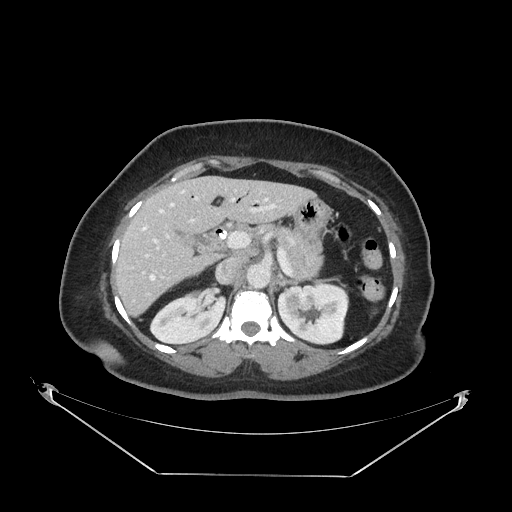
Image size 512x512, CT image

pancreas: x1=276 y1=226 x2=324 y2=280